MR image. 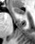
anterior_hippocampus:
  - x1=13 y1=7 x2=23 y2=14